CT.

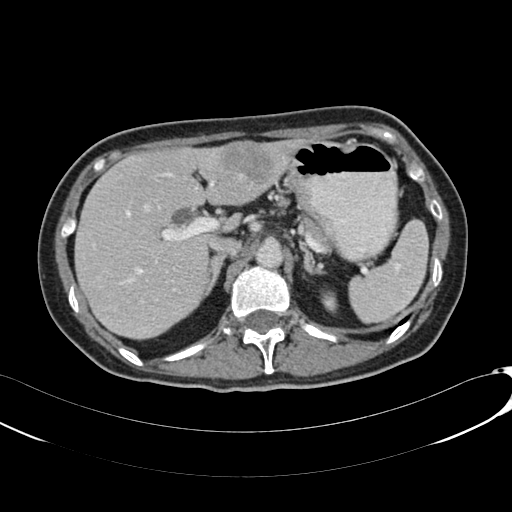 kidney:
  - bbox=[325, 288, 340, 306]
hepatic_lesion:
  - bbox=[223, 142, 274, 184]
liver:
  - bbox=[75, 139, 308, 337]
  - bbox=[222, 214, 241, 230]